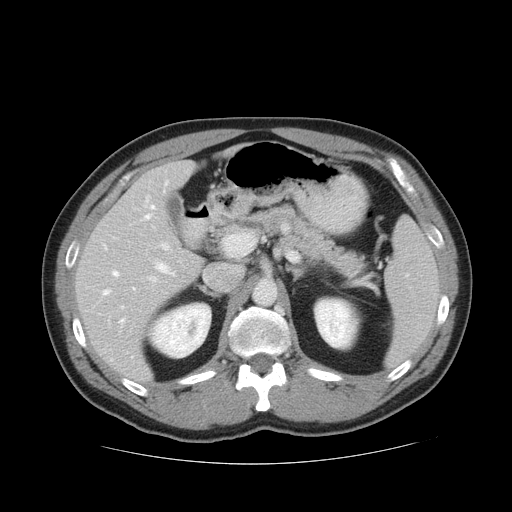 Computed tomography. 512x512.
Pancreas at <box>247,204,363,272</box>.